34x47 px | Image width 34 mm | MRI | Medial temporal lobe
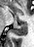 Annotated regions:
• posterior hippocampus: rect(13, 22, 27, 35)